MR; Slice 11/28; 32x51 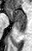 Anterior hippocampus — region(5, 8, 26, 23).
Posterior hippocampus — region(16, 24, 26, 33).